FLAIR magnetic resonance.
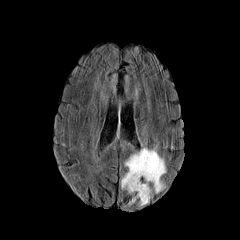
T1-weighted MR image.
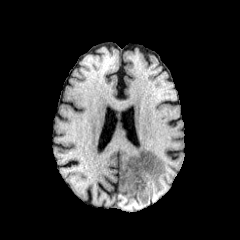
Post-contrast T1-weighted magnetic resonance.
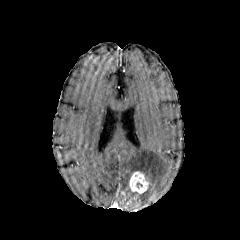
T2-weighted MR image.
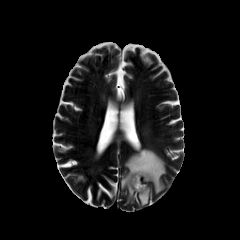
Image size 240x240
Findings:
- enhancing tumor: [129, 171, 149, 194]
- edema: [118, 149, 166, 208]